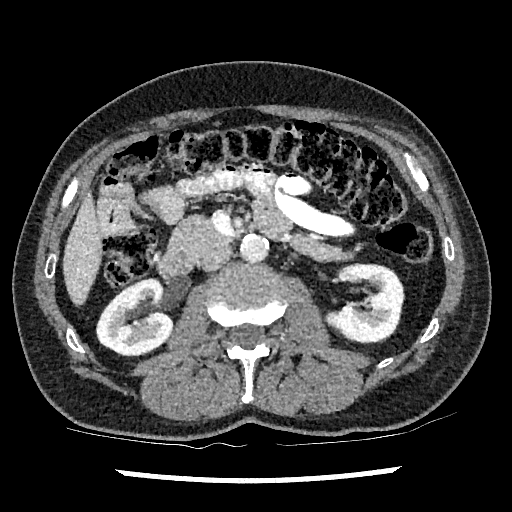

CT slice

2 kidney regions are bounded by 97, 280, 172, 354; 331, 265, 402, 341. The liver is at 64, 194, 101, 304.